CT image. Abdomen.
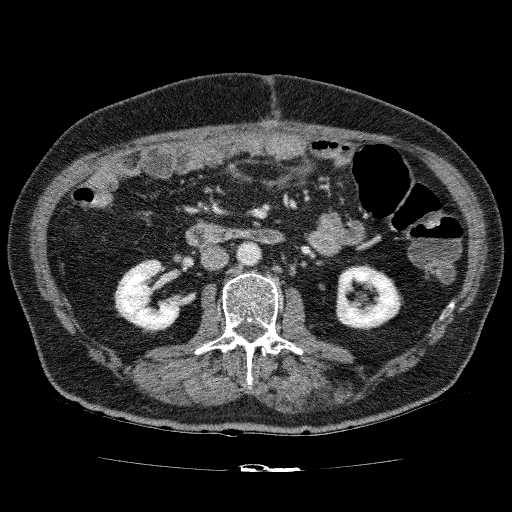
2 kidney regions are bounded by (x1=337, y1=266, x2=399, y2=328), (x1=115, y1=260, x2=181, y2=330).